512x512; Liver; Slice 27/41; CT scan slice 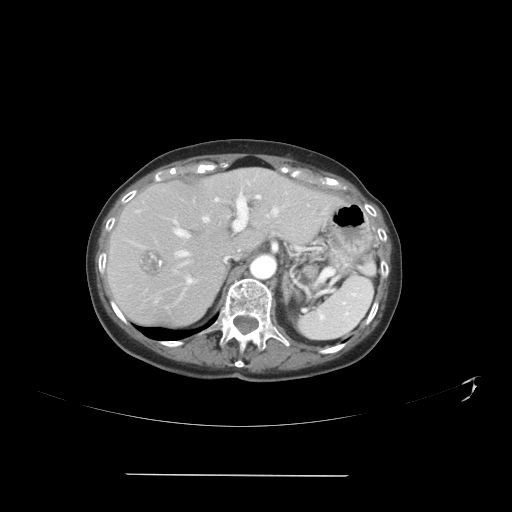 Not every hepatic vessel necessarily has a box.
11 hepatic vessel regions appear at {"x1": 172, "y1": 218, "x2": 177, "y2": 224}, {"x1": 272, "y1": 208, "x2": 278, "y2": 214}, {"x1": 174, "y1": 226, "x2": 189, "y2": 237}, {"x1": 247, "y1": 181, "x2": 249, "y2": 184}, {"x1": 266, "y1": 214, "x2": 268, "y2": 217}, {"x1": 214, "y1": 198, "x2": 218, "y2": 201}, {"x1": 176, "y1": 251, "x2": 187, "y2": 256}, {"x1": 256, "y1": 195, "x2": 260, "y2": 198}, {"x1": 186, "y1": 277, "x2": 194, "y2": 283}, {"x1": 202, "y1": 216, "x2": 208, "y2": 222}, {"x1": 232, "y1": 190, "x2": 248, "y2": 231}. 2 liver tumor regions appear at {"x1": 140, "y1": 250, "x2": 162, "y2": 275}, {"x1": 318, "y1": 203, "x2": 327, "y2": 213}.